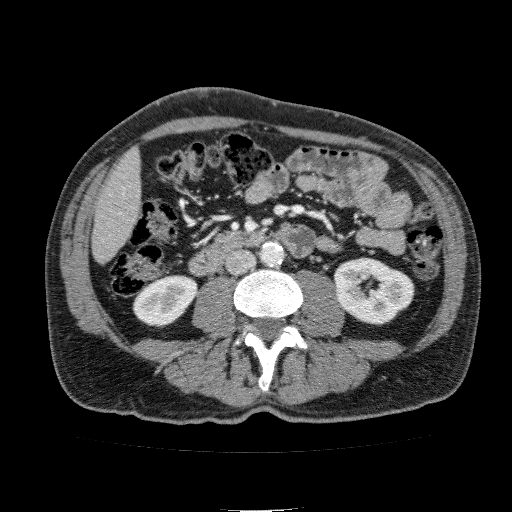 CT scan slice
• liver: box=[92, 146, 141, 264]
• kidney: box=[335, 259, 412, 323]; box=[134, 276, 196, 324]